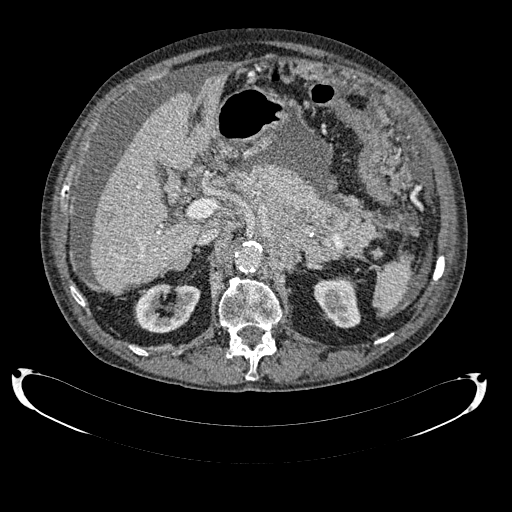 CT scan slice.
2 kidney regions are located at [135, 284, 199, 332], [314, 280, 359, 327]. The liver is at [91, 75, 225, 295]. The focal liver lesion is at [104, 212, 113, 224].